Computed tomography; Abdomen; Slice 59/89; 512x512 px
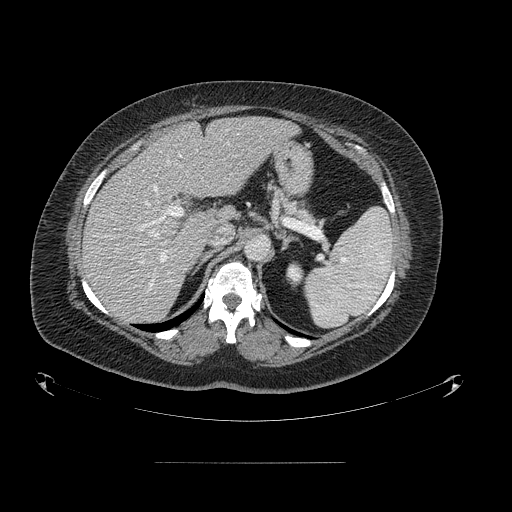 The pancreas appears at x1=268 y1=182 x2=315 y2=225.